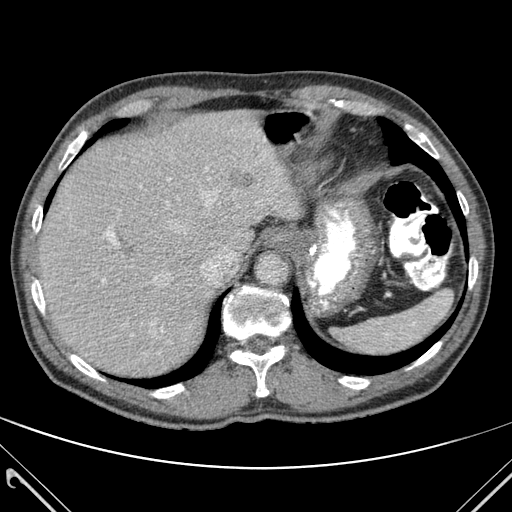 512x512, CT slice, Abdomen
bone: (left=231, top=346, right=283, bottom=396), (left=406, top=125, right=438, bottom=158), (left=59, top=132, right=86, bottom=168), (left=413, top=342, right=441, bottom=366), (left=223, top=286, right=290, bottom=339), (left=32, top=206, right=42, bottom=231), (left=339, top=377, right=368, bottom=389), (left=468, top=258, right=477, bottom=287), (left=32, top=279, right=44, bottom=312), (left=457, top=192, right=468, bottom=214), (left=71, top=355, right=103, bottom=380), (left=153, top=384, right=183, bottom=398) | liver lesion: (left=230, top=169, right=252, bottom=187) | liver: (left=39, top=110, right=299, bottom=377) | lung: (left=291, top=290, right=453, bottom=374), (left=129, top=297, right=222, bottom=388), (left=378, top=117, right=466, bottom=241), (left=100, top=119, right=127, bottom=132), (left=85, top=138, right=95, bottom=148), (left=46, top=191, right=53, bottom=207)